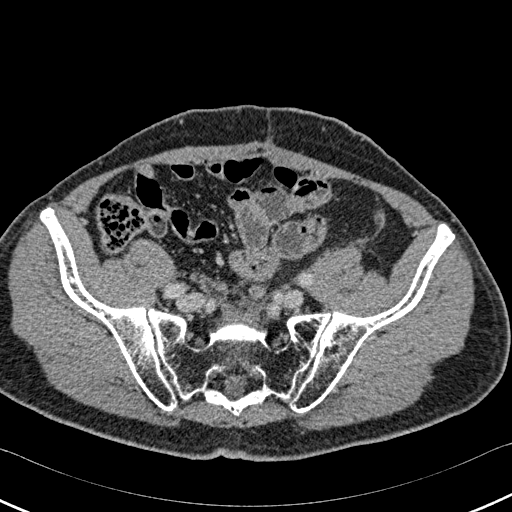

512x512 | CT image

{
  "bone": [
    "<bbox>40, 208, 454, 415</bbox>"
  ]
}